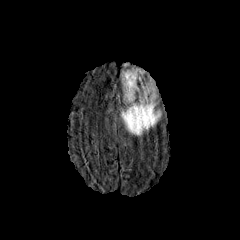
FLAIR MR.
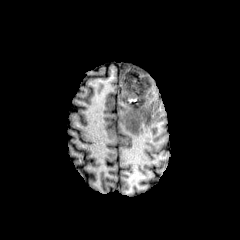
Same slice, T1-weighted MRI.
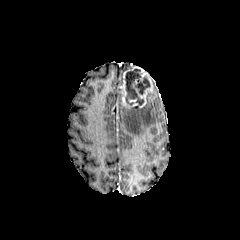
Post-contrast T1-weighted MR.
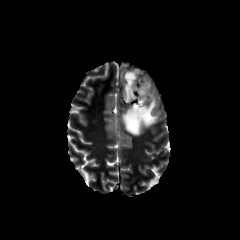
T2-weighted MRI.
The edema lies within [120, 102, 161, 136]. The non-enhancing tumor core is bounded by [125, 69, 150, 104]. The enhancing tumor is bounded by [121, 66, 156, 108].